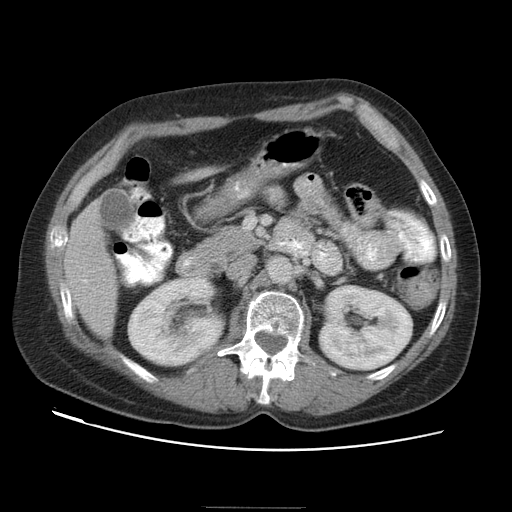
CT
pancreas: x1=190 y1=223 x2=261 y2=280